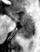

MR, 40x52
<segmentation>
  <anterior_hippocampus>[x1=9, y1=12, x2=32, y2=21]</anterior_hippocampus>
  <posterior_hippocampus>[x1=20, y1=22, x2=32, y2=39]</posterior_hippocampus>
</segmentation>